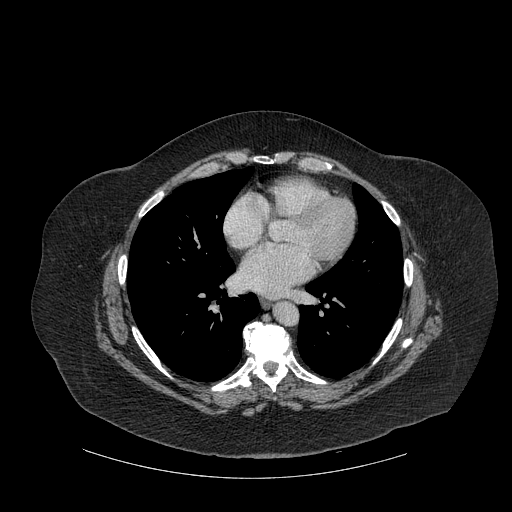

CT slice, 512x512 px

{
  "lung": [
    "[x1=127, y1=167, x2=259, y2=381]",
    "[x1=297, y1=187, x2=402, y2=377]"
  ],
  "bone": [
    "[x1=118, y1=255, x2=126, y2=283]",
    "[x1=373, y1=319, x2=401, y2=363]",
    "[x1=212, y1=322, x2=325, y2=391]",
    "[x1=254, y1=156, x2=273, y2=163]",
    "[x1=403, y1=339, x2=411, y2=347]",
    "[x1=382, y1=201, x2=399, y2=224]",
    "[x1=404, y1=259, x2=412, y2=285]",
    "[x1=139, y1=192, x2=163, y2=216]",
    "[x1=132, y1=327, x2=169, y2=376]"
  ]
}